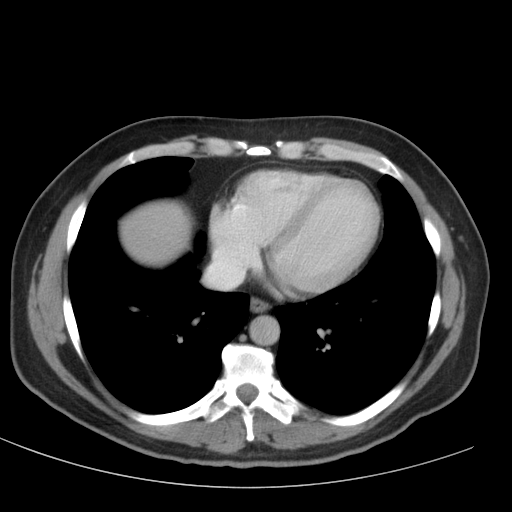 Computed tomography, 512x512 px

{
  "liver": [
    "x1=124, y1=205, x2=186, y2=258"
  ]
}